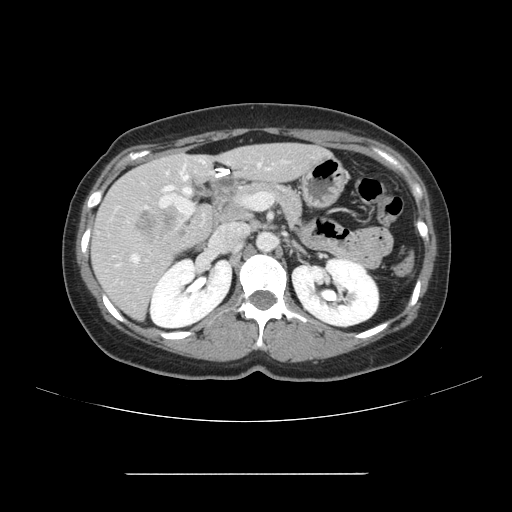

Computed tomography | Liver
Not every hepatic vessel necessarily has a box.
liver_tumor:
  - 137,211,173,240
hepatic_vessel:
  - 145,206,147,207
  - 180,165,187,179
  - 200,159,204,163
  - 258,163,260,166
  - 132,255,138,262
  - 166,172,167,174